Computed tomography, Slice 287/299, Brain

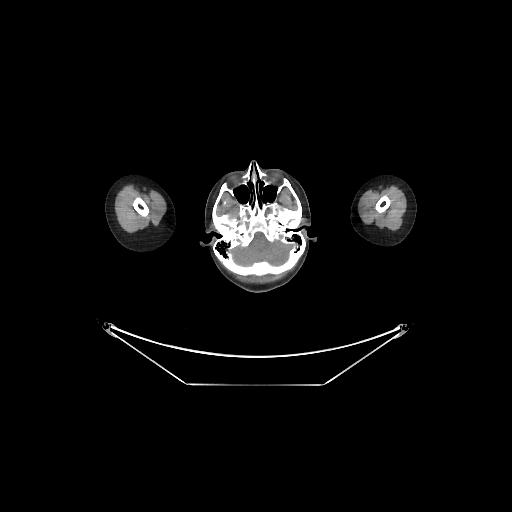
Brain — x1=231, y1=229, x2=292, y2=265.